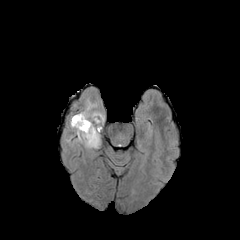
FLAIR MRI.
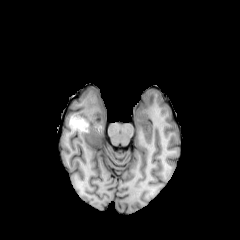
T1-weighted MRI.
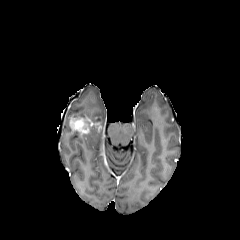
Post-contrast T1-weighted MRI.
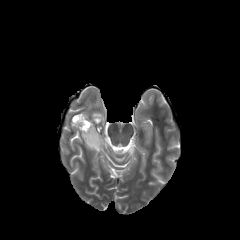
T2-weighted MR.
240x240 px, Head
Annotated regions:
• enhancing tumor: 69 116 96 135
• edema: 67 98 104 153